FLAIR MR image.
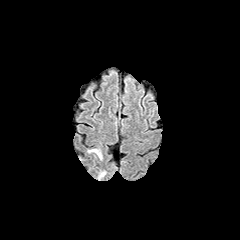
T1-weighted MR.
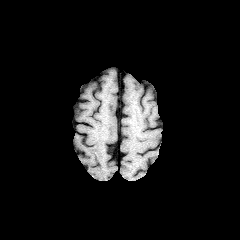
Post-contrast T1-weighted MR image.
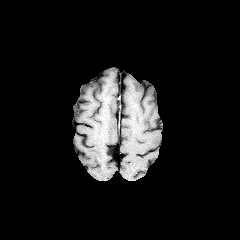
T2-weighted MRI.
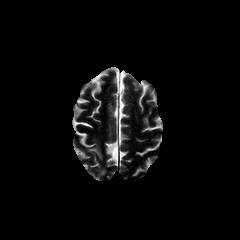
Head.
2 edema regions appear at region(97, 167, 105, 177); region(82, 145, 102, 163).